Computed tomography; Abdomen

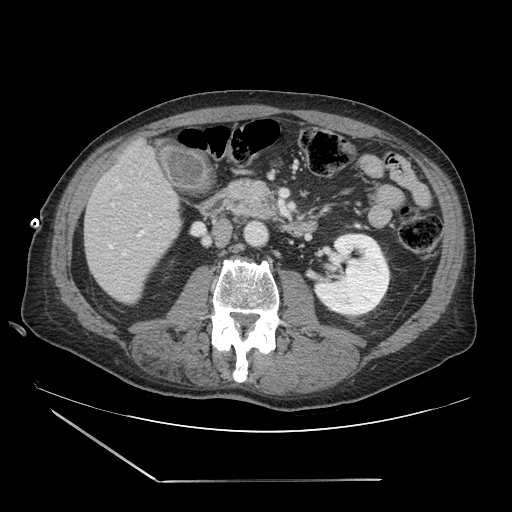

pancreas: x1=229, y1=180, x2=274, y2=218